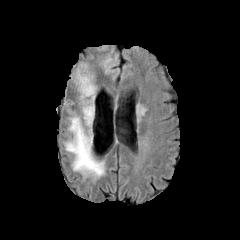
FLAIR MR.
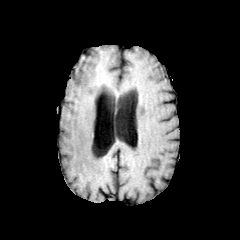
T1-weighted magnetic resonance.
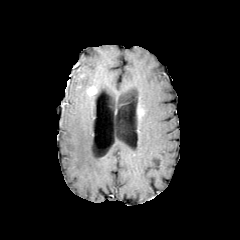
Post-contrast T1-weighted MRI.
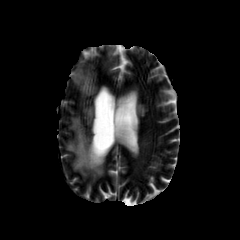
T2-weighted magnetic resonance of the same slice.
Brain
edema: 64:68:105:179